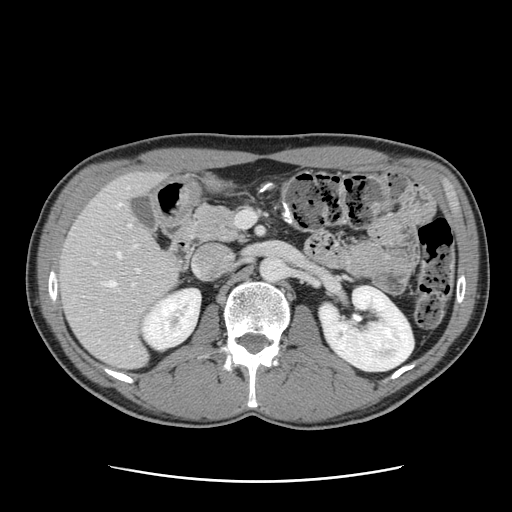

Image size 512x512. Liver. CT slice.

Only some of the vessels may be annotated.
8 hepatic vessel regions are bounded by (left=133, top=245, right=136, bottom=246), (left=132, top=284, right=134, bottom=285), (left=117, top=253, right=120, bottom=257), (left=93, top=262, right=95, bottom=263), (left=128, top=224, right=130, bottom=226), (left=136, top=269, right=138, bottom=271), (left=115, top=204, right=120, bottom=207), (left=103, top=281, right=115, bottom=286).